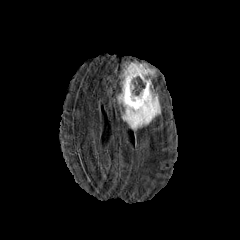
FLAIR MRI.
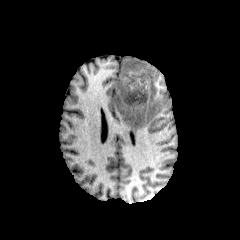
T1-weighted MR of the same slice.
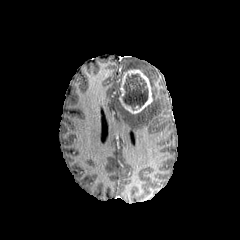
Post-contrast T1-weighted magnetic resonance of the same slice.
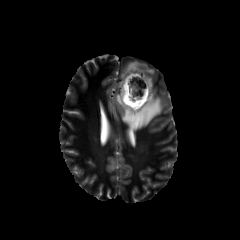
T2-weighted magnetic resonance.
The enhancing tumor is bounded by region(119, 69, 153, 113). 2 edema regions are bounded by region(120, 61, 154, 77); region(122, 94, 161, 132). The non-enhancing tumor core is at region(122, 74, 148, 110).